FLAIR MRI.
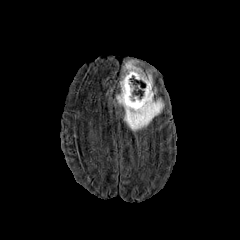
T1-weighted MR.
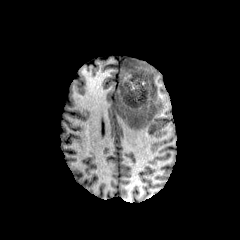
Post-contrast T1-weighted MR image.
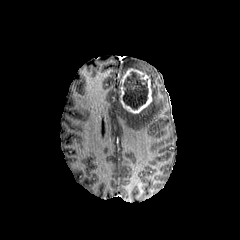
T2-weighted magnetic resonance.
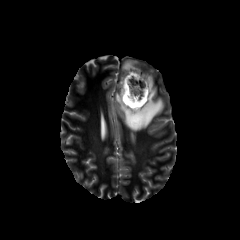
The enhancing tumor is located at (119, 68, 153, 113). The non-enhancing tumor core is at (122, 72, 147, 109). 2 edema regions appear at (123, 99, 163, 132), (123, 60, 140, 72).